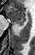 35x55 | Magnetic resonance | Hippocampus
The anterior hippocampus is located at [8,6,26,22]. The posterior hippocampus appears at [18,23,23,25].